CT slice. Slice 419 of 986.
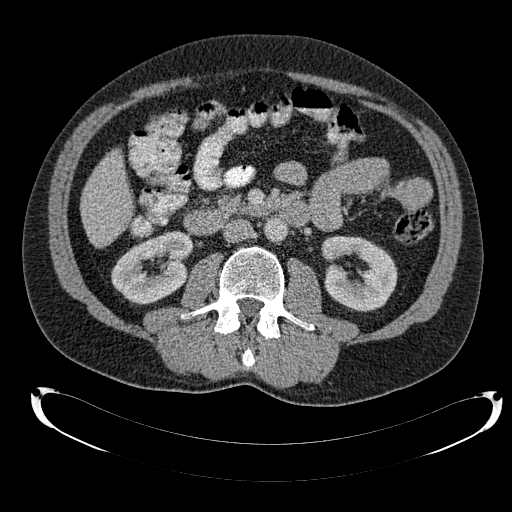

kidney:
  - box=[322, 236, 396, 310]
  - box=[112, 232, 190, 303]
liver:
  - box=[82, 150, 133, 246]